Liver | Computed tomography 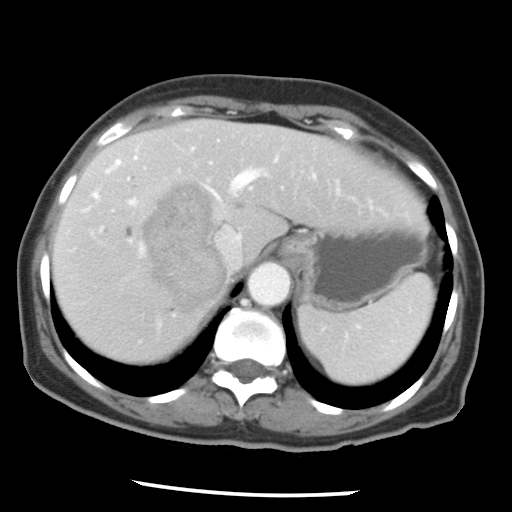

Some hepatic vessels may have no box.
hepatic vessel: region(138, 243, 143, 255); region(83, 207, 89, 211); region(313, 174, 314, 176); region(192, 147, 193, 149); region(91, 190, 99, 200); region(217, 227, 241, 265); region(132, 147, 138, 160); region(275, 157, 276, 161); region(104, 158, 123, 174); region(201, 168, 265, 216); region(127, 198, 138, 206) | liver tumor: region(141, 182, 225, 316)